Field of view 240 mm wide, 1.00 mm slice spacing, Image size 240x240, Brain
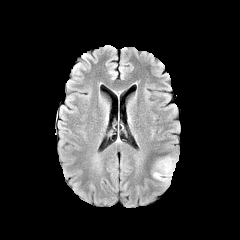
FLAIR MR image.
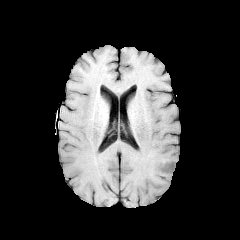
T1-weighted MR.
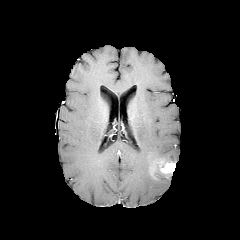
Post-contrast T1-weighted MR image.
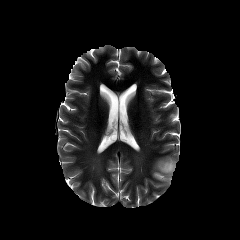
Same slice, T2-weighted MR.
* edema: l=153, t=156, r=177, b=184
* enhancing tumor: l=160, t=162, r=175, b=173